Brain
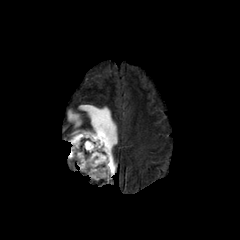
FLAIR MR.
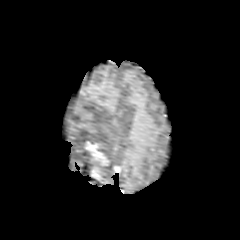
T1-weighted MR image.
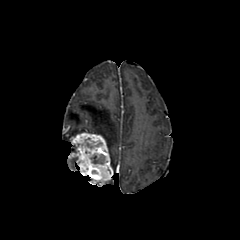
Post-contrast T1-weighted MR.
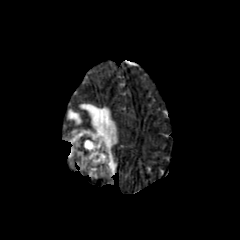
T2-weighted magnetic resonance of the same slice.
Enhancing tumor = [68, 130, 113, 183].
Edema = [68, 110, 81, 126], [79, 104, 117, 174].